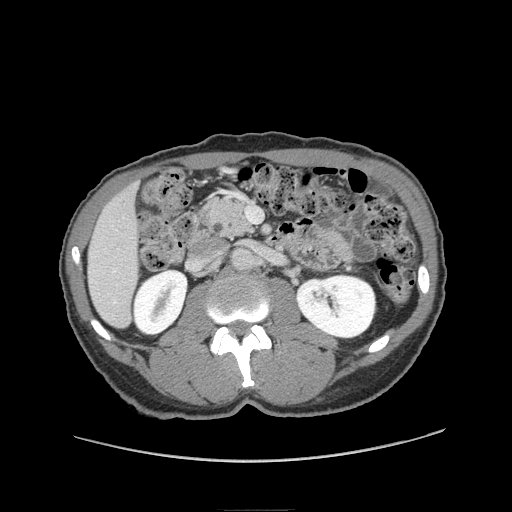
Computed tomography.

pancreas:
  - [x1=206, y1=198, x2=252, y2=238]